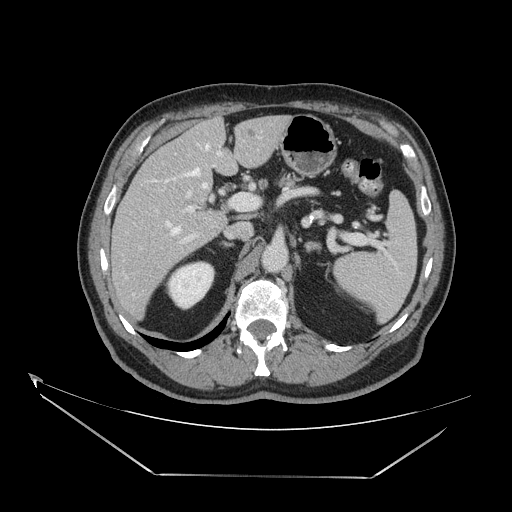 Abdomen | CT scan slice | Image size 512x512
Pancreas: bounding box box(281, 178, 294, 185).